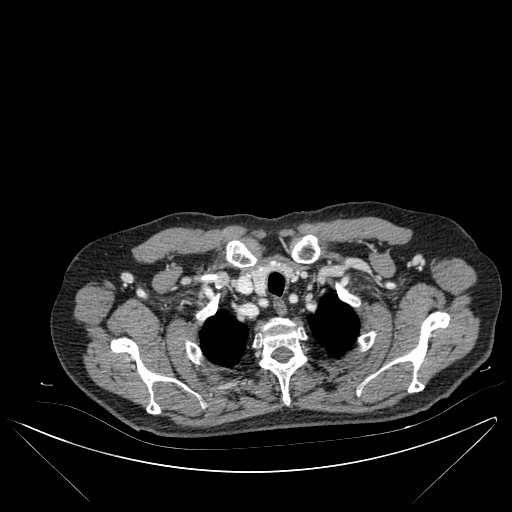 512x512 | CT scan slice
Bone — 369:312:449:392, 111:338:189:413, 226:240:256:267, 203:275:219:281, 185:341:201:363, 336:282:356:306, 358:331:375:350, 253:318:307:404, 198:289:219:320, 292:235:320:263.
Lung — 200:313:247:366, 268:279:282:295, 308:294:359:357.